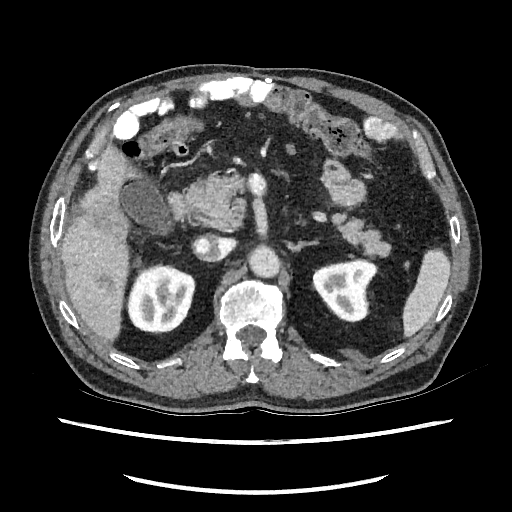
512x512 px, CT slice
{"liver": ["[62,149,132,339]"], "liver_lesion": ["[95,270,113,290]", "[93,198,127,238]"], "kidney": ["[313,259,377,321]", "[127,264,194,332]"]}